CT slice.

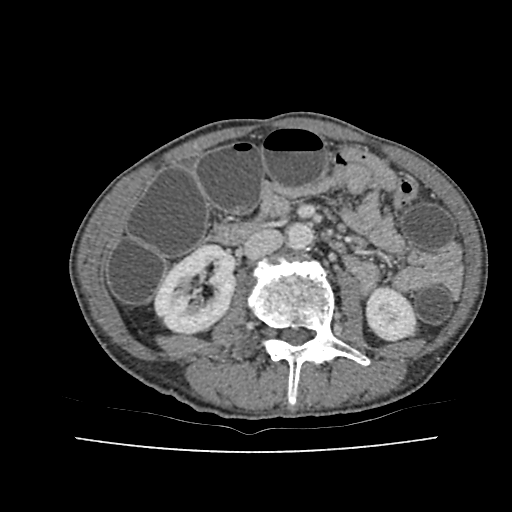 2 kidney regions are bounded by 155:246:234:332, 367:289:414:339.